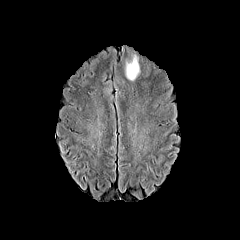
FLAIR magnetic resonance.
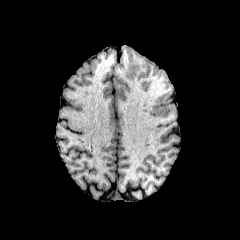
T1-weighted MRI of the same slice.
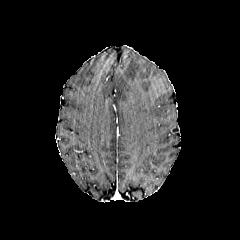
Post-contrast T1-weighted MR.
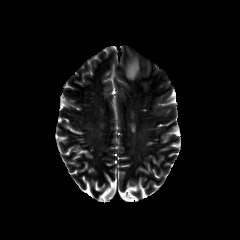
Same slice, T2-weighted MR.
Brain
edema: region(125, 55, 139, 79)